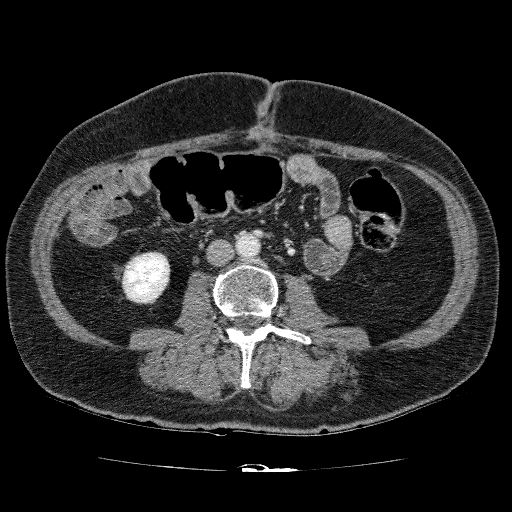 Abdomen; CT image

{
  "kidney": [
    "<box>122,252,169,303</box>"
  ]
}